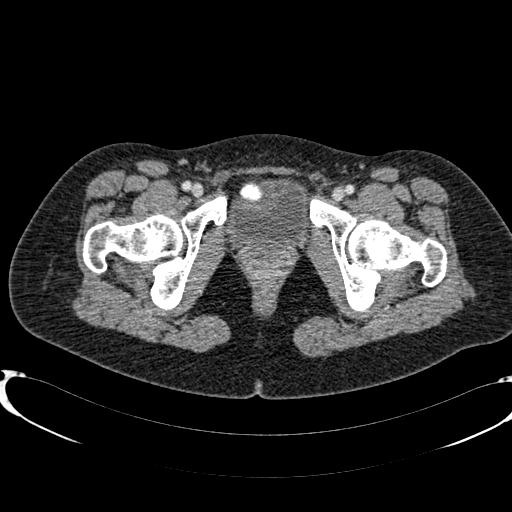

Computed tomography, Lower abdomen

Urinary bladder: bounding box <bbox>225, 177, 313, 250</bbox>.